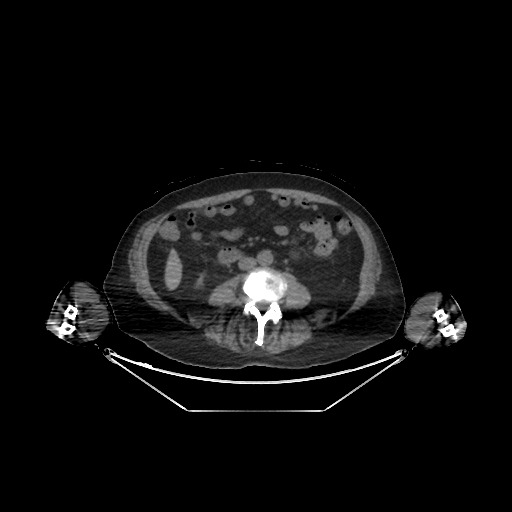
CT slice
Liver: bbox=[165, 249, 181, 289].
Kidney: bbox=[191, 270, 208, 291].